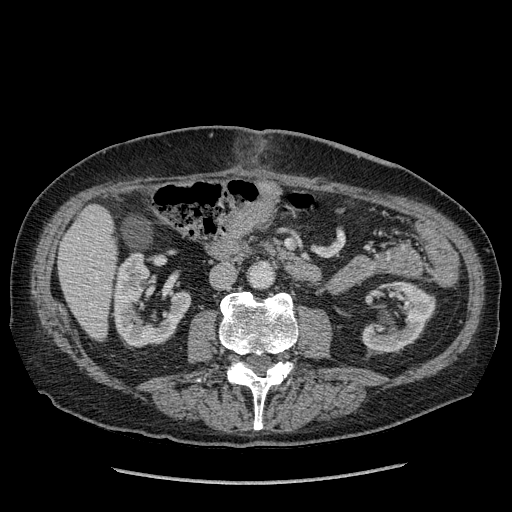 CT, Image size 512x512
The liver appears at left=58, top=205, right=116, bottom=340. 3 kidney regions are bounded by left=362, top=282, right=434, bottom=351; left=114, top=253, right=190, bottom=346; left=366, top=290, right=383, bottom=304.